Field of view 360x360 mm | CT image | Slice index 225
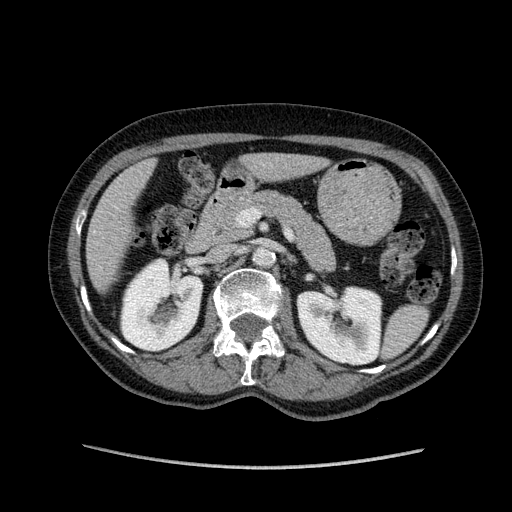
Liver: bounding box bbox(243, 151, 318, 179); bbox(84, 163, 150, 287).
Kidney: bounding box bbox(122, 260, 202, 350); bbox(298, 288, 380, 363).